Magnetic resonance; Hippocampus; Slice 18/37

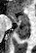

Annotated regions:
- posterior hippocampus: x1=15 y1=23 x2=29 y2=39
- anterior hippocampus: x1=8 y1=13 x2=29 y2=22